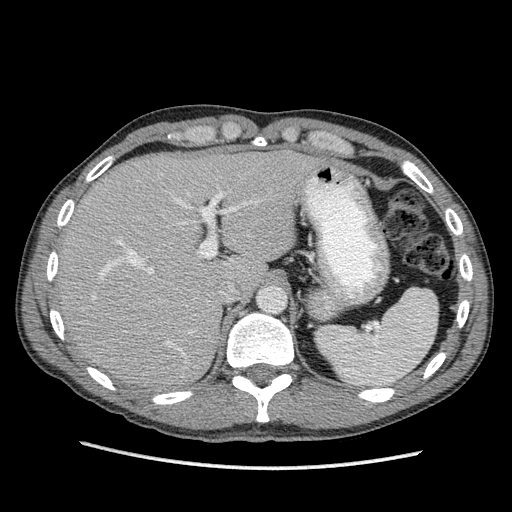
CT

The liver is at left=55, top=147, right=327, bottom=391.